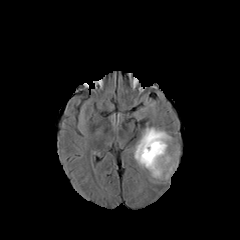
FLAIR MRI.
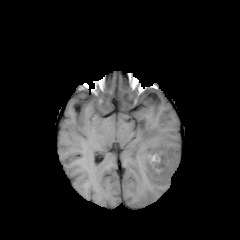
Same slice, T1-weighted MR image.
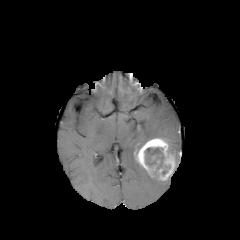
Same slice, post-contrast T1-weighted MR image.
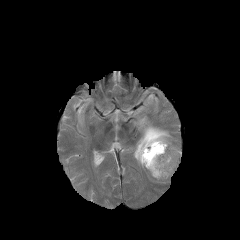
T2-weighted magnetic resonance.
Brain
{"non-enhancing_tumor_core": ["box(168, 141, 178, 163)", "box(145, 147, 164, 169)", "box(137, 137, 162, 152)"], "enhancing_tumor": ["box(135, 138, 178, 180)"], "edema": ["box(130, 122, 180, 162)"]}